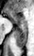 MRI

anterior_hippocampus:
  - x1=6, y1=8, x2=26, y2=22
posterior_hippocampus:
  - x1=15, y1=23, x2=27, y2=48